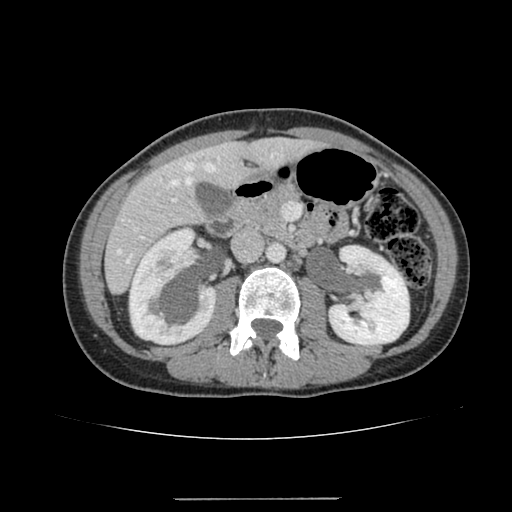

CT image
Annotated regions:
- liver: x1=104 y1=137 x2=326 y2=294
- kidney: x1=329 y1=246 x2=409 y2=344, x1=130 y1=229 x2=214 y2=343